FLAIR magnetic resonance.
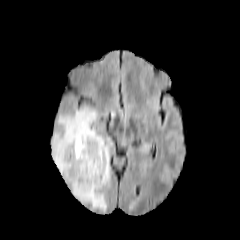
T1-weighted magnetic resonance.
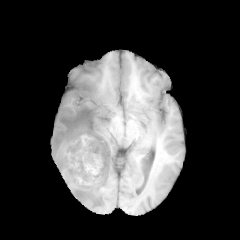
Post-contrast T1-weighted magnetic resonance.
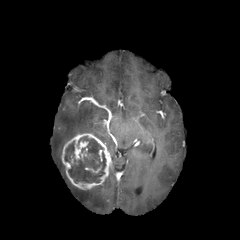
T2-weighted magnetic resonance.
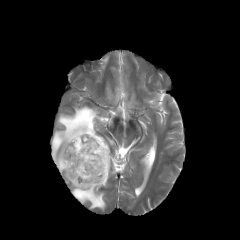
240x240
Edema at (51, 106, 112, 212).
Enhancing tumor at (85, 164, 101, 173), (62, 133, 112, 190).
Non-enhancing tumor core at (64, 136, 105, 183).